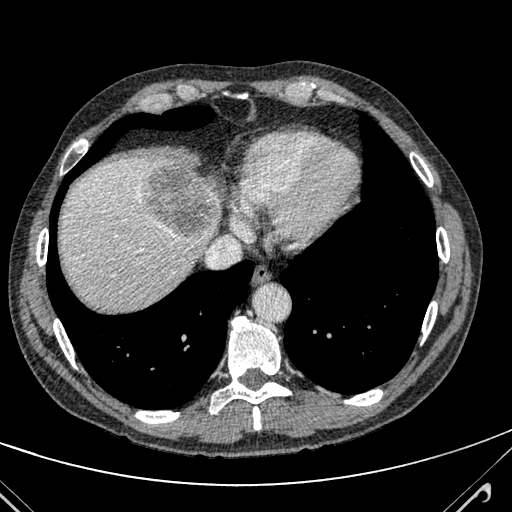 512x512; CT

The hepatic lesion is at 146:161:214:238. The liver appears at 61:157:220:308.